Head; Slice 83 of 155
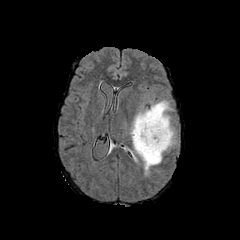
FLAIR MRI.
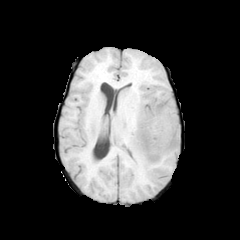
T1-weighted MRI.
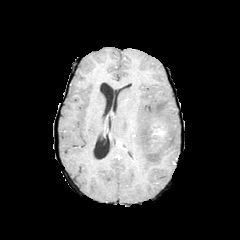
Post-contrast T1-weighted MRI.
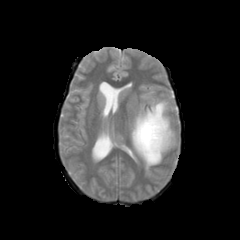
Same slice, T2-weighted MR image.
The edema appears at x1=129, y1=98, x2=177, y2=175. The enhancing tumor appears at x1=150, y1=122, x2=165, y2=142. The non-enhancing tumor core is located at x1=133, y1=116, x2=166, y2=153.